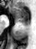

MR image

Anterior hippocampus = left=12, top=7, right=28, bottom=19.
Posterior hippocampus = left=17, top=20, right=29, bottom=24.